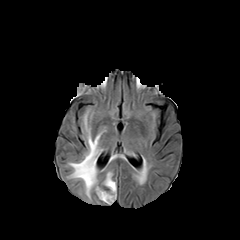
FLAIR magnetic resonance.
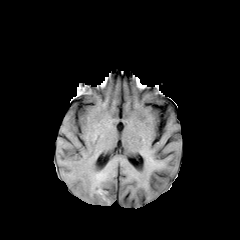
T1-weighted MR image.
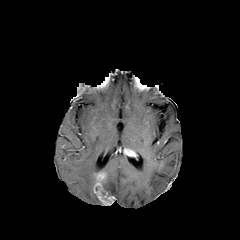
Post-contrast T1-weighted MRI.
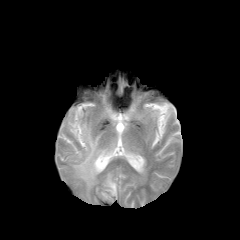
T2-weighted magnetic resonance of the same slice.
240x240
Findings:
- edema: <bbox>110, 154, 125, 160</bbox>, <bbox>68, 117, 116, 203</bbox>
- non-enhancing tumor core: <bbox>96, 171, 105, 186</bbox>